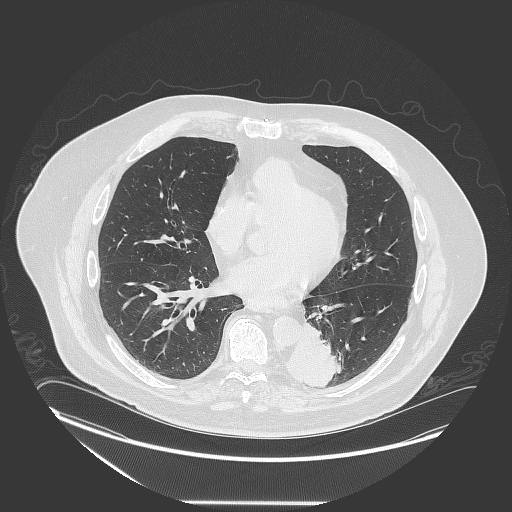 Computed tomography
The lung tumor lies within 287,317,336,388.